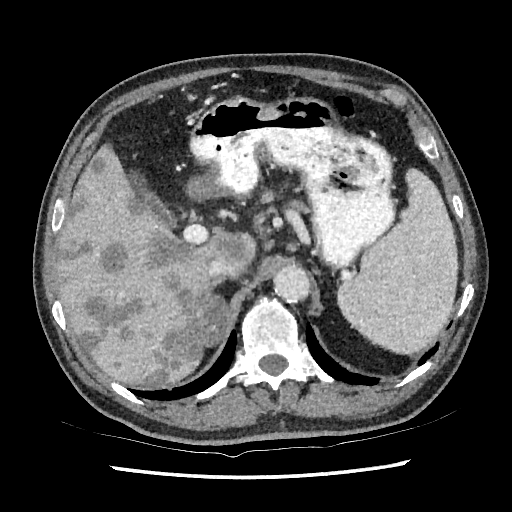 Liver. CT image. <segmentation>
  <liver>(166, 360, 198, 382), (57, 144, 254, 383)</liver>
  <focal_liver_lesion>(63, 241, 92, 261), (145, 273, 209, 383), (100, 243, 128, 273), (213, 234, 246, 263), (91, 158, 105, 174), (147, 230, 196, 267), (127, 195, 145, 216), (80, 296, 143, 350), (142, 329, 152, 339), (66, 192, 85, 220)</focal_liver_lesion>
</segmentation>